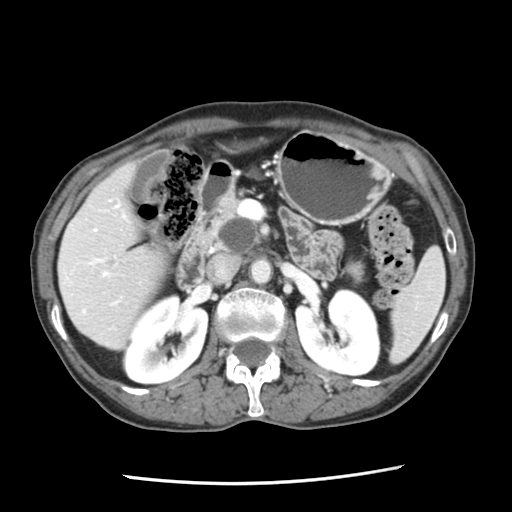 CT, 512x512
pancreatic tumor: x1=219 y1=219 x2=254 y2=251 | pancreas: x1=210 y1=200 x2=258 y2=254